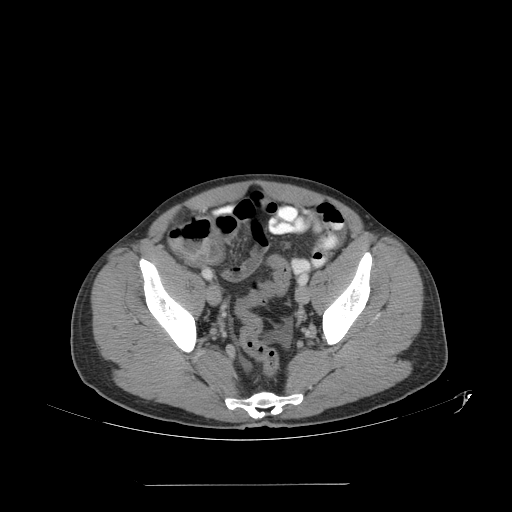

CT image

The colon tumor appears at [170,238,224,267].